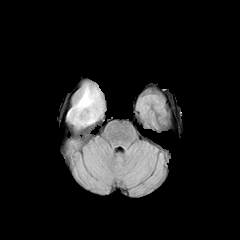
FLAIR MR image.
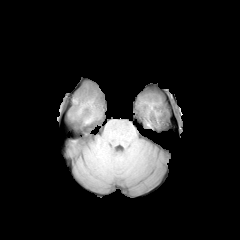
Same slice, T1-weighted MR image.
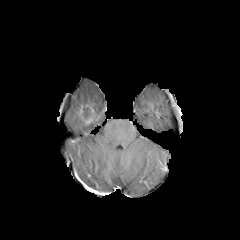
Post-contrast T1-weighted MR image.
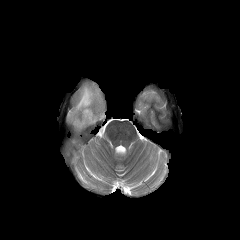
Same slice, T2-weighted MR.
<segmentation>
  <non-enhancing_tumor_core>(80,105,95,121)</non-enhancing_tumor_core>
  <edema>(67,83,103,127)</edema>
</segmentation>